Field of view 40 mm wide, 1.00 mm slice spacing; Slice 16 of 35; 40x52; Magnetic resonance
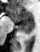
Posterior hippocampus — left=18, top=22, right=32, bottom=34.
Anterior hippocampus — left=9, top=9, right=32, bottom=21.